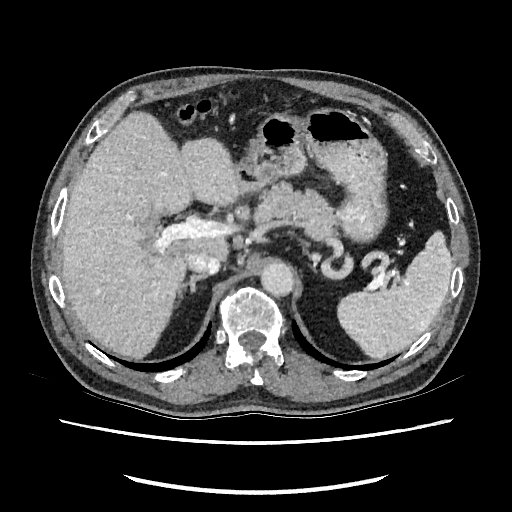

Image size 512x512; Abdomen; CT
2 hepatic lesion regions are located at bbox=[138, 210, 166, 247]; bbox=[166, 243, 179, 257]. The liver lies within bbox=[63, 114, 238, 357].